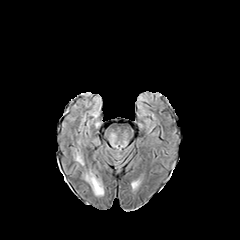
FLAIR MR.
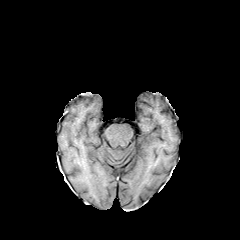
T1-weighted MRI.
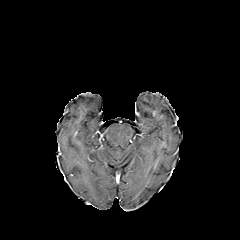
Post-contrast T1-weighted magnetic resonance of the same slice.
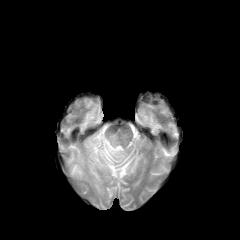
T2-weighted MRI.
<segmentation>
  <edema>86 176 102 191</edema>
</segmentation>